CT | Field of view 490x490 mm 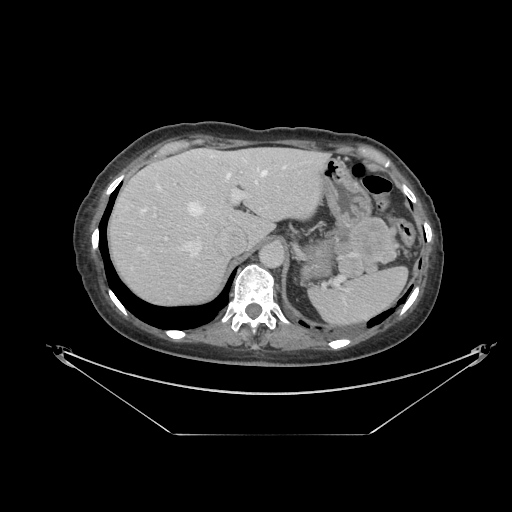
pancreatic_tumor:
  - x1=350 y1=217 x2=395 y2=255
pancreas:
  - x1=336 y1=219 x2=396 y2=278